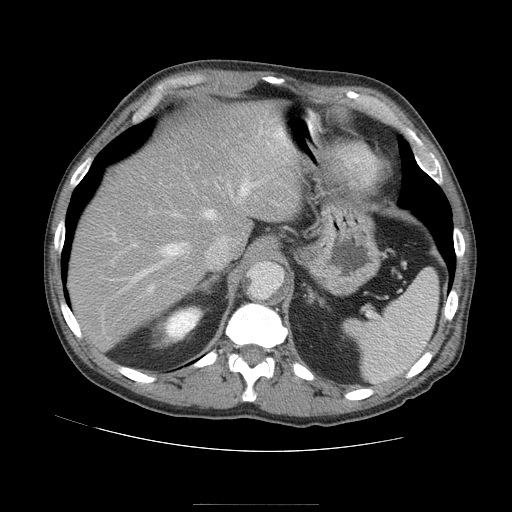 Abdomen | CT image
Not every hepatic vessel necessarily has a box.
Findings:
* hepatic vessel: [229,189,232,196], [174,214,181,216], [132,245,136,246], [117,279,124,279], [148,285,153,291], [112,234,114,238], [237,178,262,202], [125,260,166,283], [267,141,278,152], [204,209,215,218], [161,243,184,255], [126,286,129,287], [206,236,230,267]